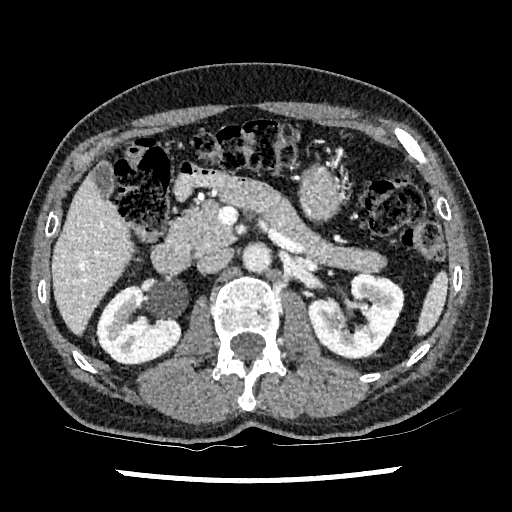

Image size 512x512 | CT
Liver — 52, 172, 133, 335.
Kidney — 309, 275, 402, 357; 98, 287, 179, 362.